Slice 30/51, CT slice

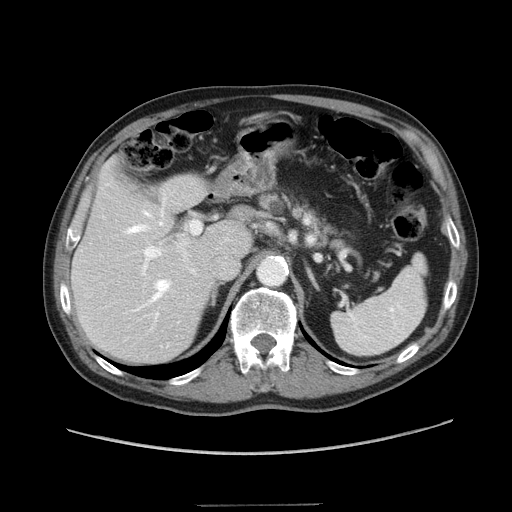 pancreas:
  - l=316, t=220, r=332, b=238
  - l=263, t=195, r=275, b=206